Computed tomography

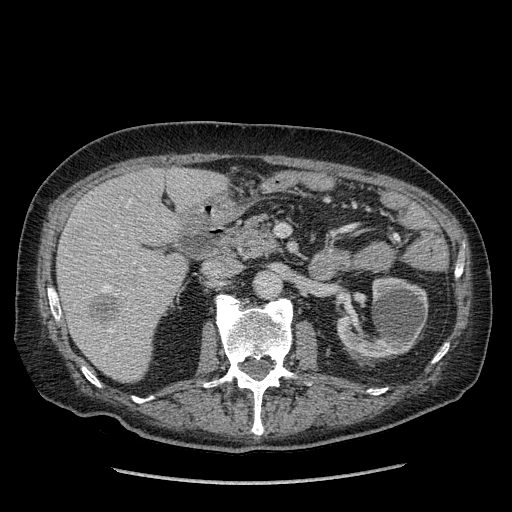
<segmentation>
  <liver>[57, 166, 228, 382]</liver>
  <kidney>[337, 307, 421, 357], [372, 278, 427, 314]</kidney>
  <liver_lesion>[90, 293, 120, 324]</liver_lesion>
</segmentation>